Chest, Slice index 408, CT scan slice, Image width 700 mm
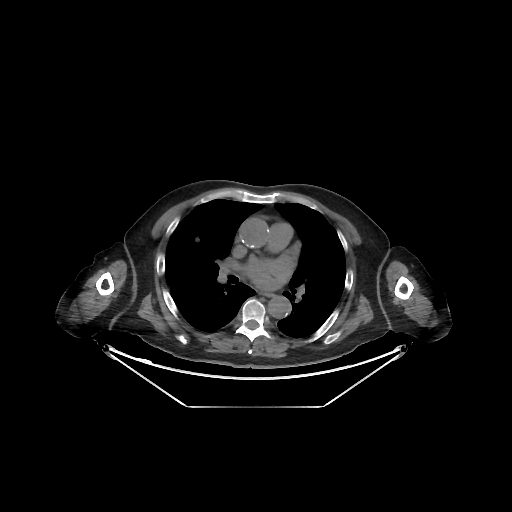

• bone: x1=324, y1=332, x2=339, y2=343; x1=310, y1=312, x2=337, y2=340; x1=394, y1=276, x2=413, y2=299; x1=96, y1=272, x2=113, y2=295; x1=243, y1=192, x2=278, y2=202; x1=163, y1=291, x2=176, y2=316; x1=157, y1=255, x2=164, y2=271; x1=345, y1=274, x2=352, y2=288; x1=236, y1=299, x2=269, y2=341
• lung: x1=273, y1=203, x2=345, y2=338; x1=165, y1=199, x2=264, y2=332